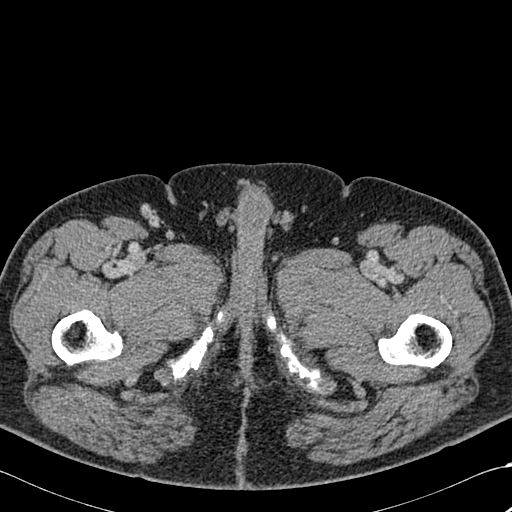
512x512 px. CT.
{"bone": ["[281, 335, 319, 388]", "[171, 327, 212, 377]", "[52, 310, 121, 364]", "[268, 317, 275, 328]", "[379, 314, 451, 367]"]}